Brain
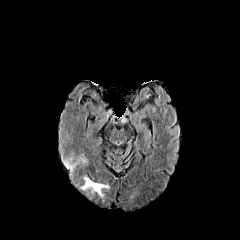
FLAIR MR image.
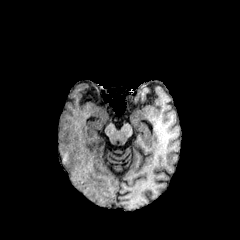
T1-weighted MRI.
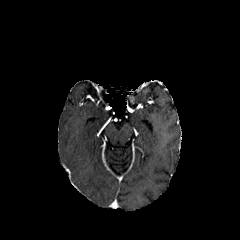
Same slice, post-contrast T1-weighted MR image.
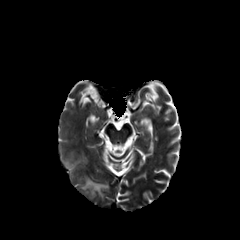
T2-weighted MRI.
2 edema regions are located at <box>65,162,76,173</box>, <box>80,176,109,197</box>.